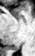 MRI slice. Medial temporal lobe.
Posterior hippocampus: bounding box 12 45 19 50.